MR image | Field of view 35 mm wide, 1.00 mm slice spacing | Hippocampus 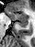
Annotated regions:
- anterior hippocampus: (6,11,28,20)
- posterior hippocampus: (17,21,28,27)